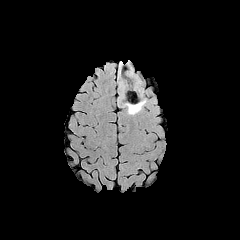
FLAIR MR image.
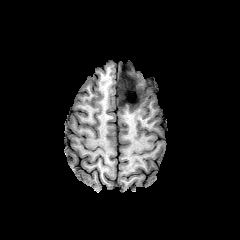
T1-weighted magnetic resonance of the same slice.
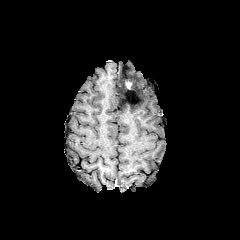
Post-contrast T1-weighted MR.
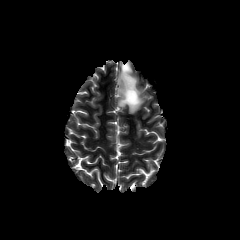
T2-weighted MRI.
2 edema regions are bounded by box(117, 70, 122, 83); box(117, 64, 146, 114). The non-enhancing tumor core is bounded by box(118, 71, 141, 109).